FLAIR MR image.
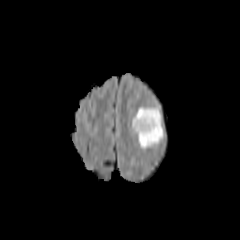
T1-weighted MRI.
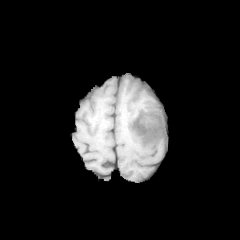
Post-contrast T1-weighted magnetic resonance.
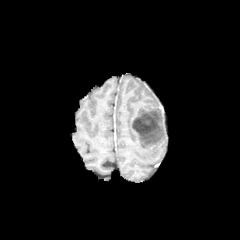
T2-weighted MR image.
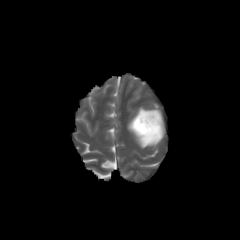
Edema = <box>128,106,166,148</box>.
Non-enhancing tumor core = <box>133,114,157,134</box>.